CT scan slice; Slice index 22 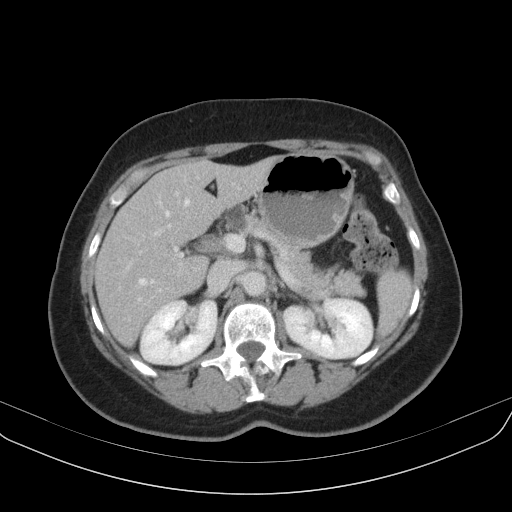
Findings:
• pancreas: {"x1": 201, "y1": 204, "x2": 365, "y2": 298}
• pancreatic tumor: {"x1": 224, "y1": 205, "x2": 247, "y2": 231}